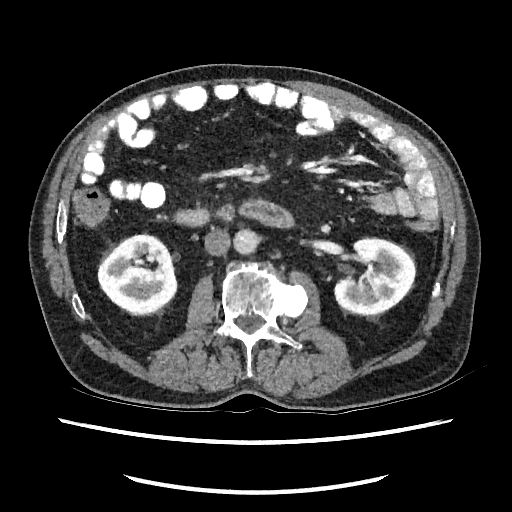
Abdomen. Computed tomography.

kidney:
  - 334:237:415:316
  - 98:233:176:315